Slice 40 of 155
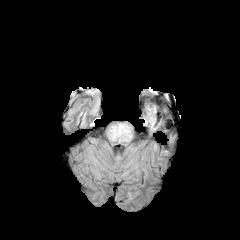
FLAIR MR.
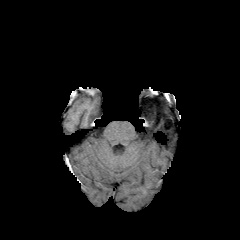
Same slice, T1-weighted MR image.
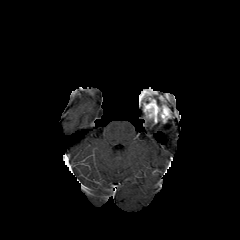
Post-contrast T1-weighted MRI of the same slice.
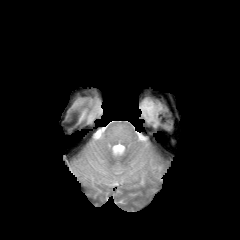
T2-weighted magnetic resonance.
enhancing tumor: <box>144,102,159,118</box>